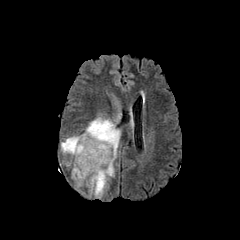
FLAIR MRI.
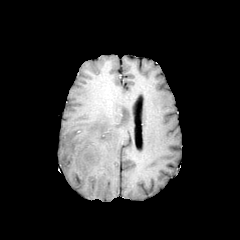
T1-weighted MR.
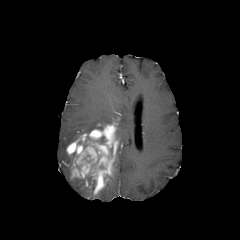
Same slice, post-contrast T1-weighted MRI.
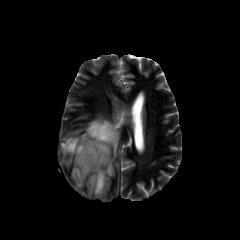
T2-weighted MRI.
Edema: <box>94,181,108,198</box>, <box>84,113,112,133</box>, <box>60,135,79,154</box>, <box>74,177,86,187</box>, <box>116,128,120,144</box>, <box>88,177,93,197</box>.
Non-enhancing tumor core: <box>83,134,91,148</box>.
Enhancing tumor: <box>66,122,118,194</box>.